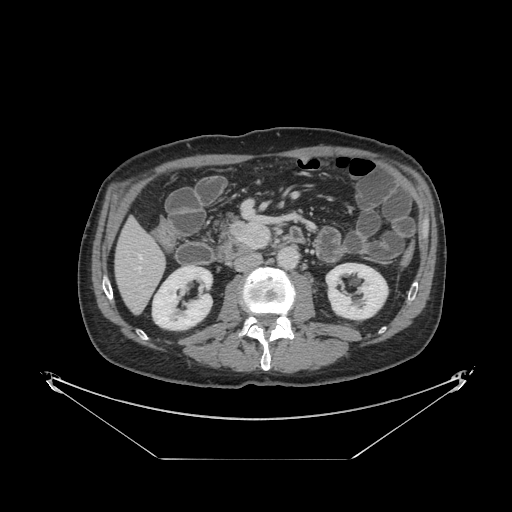

CT image.

pancreatic tumor: x1=230, y1=221, x2=270, y2=248 | pancreas: x1=212, y1=211, x2=245, y2=243